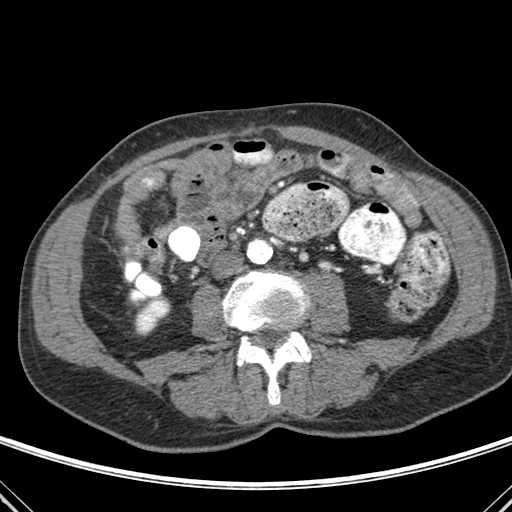

CT scan slice | 512x512

Kidney = (137,301,167,332).
Bone = (237,331,311,404), (223,270,309,331).